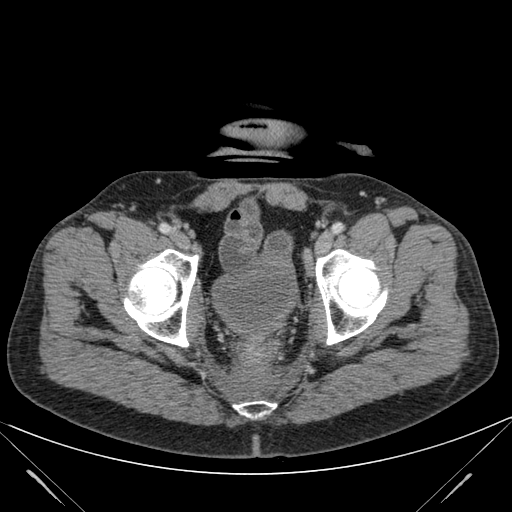

Pelvis. Image size 512x512. CT.

<segmentation>
  <urinary_bladder>box=[212, 251, 298, 339]</urinary_bladder>
</segmentation>